Image size 512x512, CT image
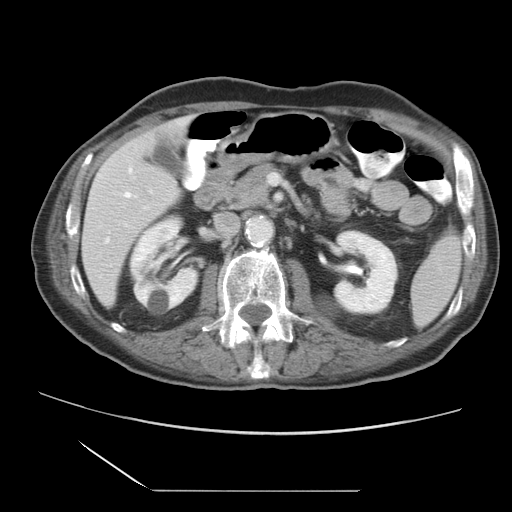 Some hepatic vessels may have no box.
Hepatic vessel: [125,192,135,197], [106,238,109,242], [130,168,132,172].